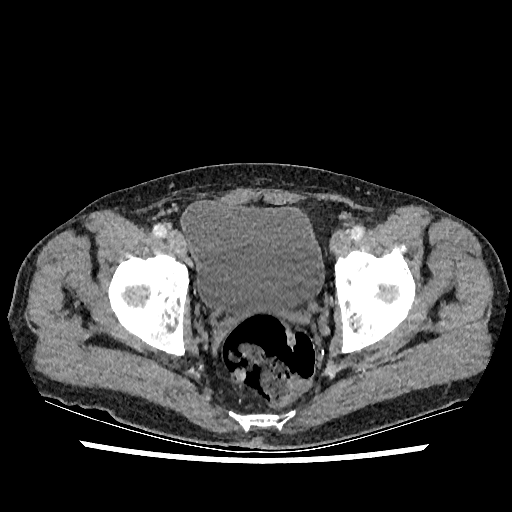 Image size 512x512, CT slice, Pelvis
Urinary bladder = <bbox>182, 201, 324, 332</bbox>.